FLAIR MR image.
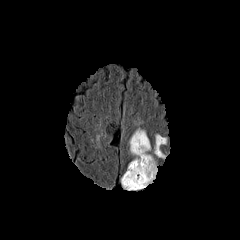
T1-weighted magnetic resonance.
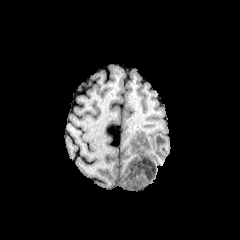
Post-contrast T1-weighted MR.
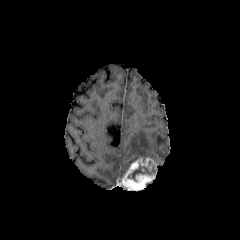
T2-weighted MR.
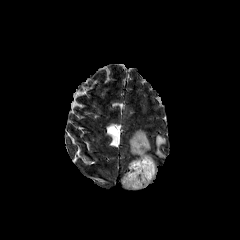
Head.
{
  "edema": [
    "(129, 128, 150, 164)",
    "(154, 134, 166, 158)"
  ],
  "enhancing_tumor": [
    "(121, 157, 156, 190)"
  ],
  "non-enhancing_tumor_core": [
    "(127, 161, 156, 181)"
  ]
}